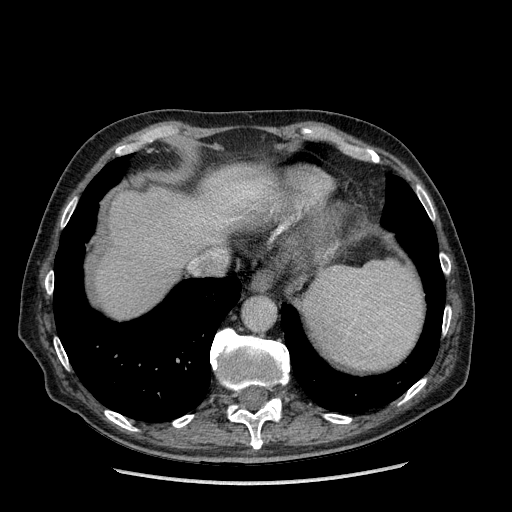

Abdomen. CT scan slice.

<segmentation>
  <liver><box>95,166,271,318</box></liver>
</segmentation>